Slice 89/135 | 512x512 | CT
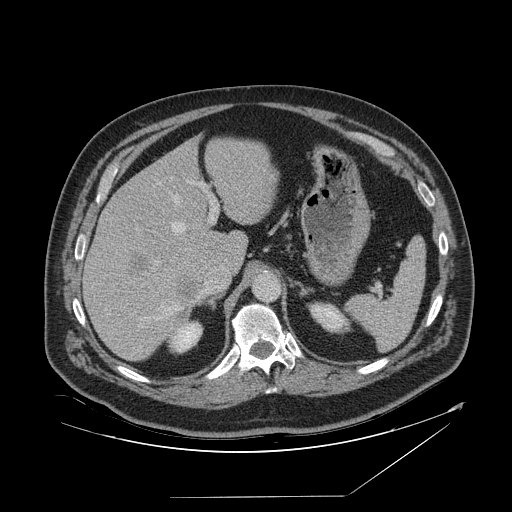 Spleen: bounding box region(346, 237, 425, 349).